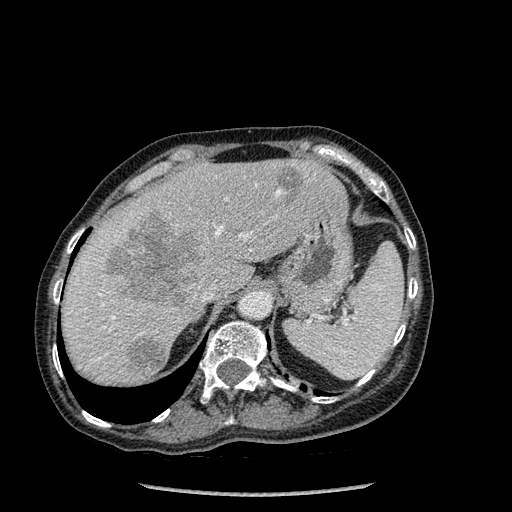 512x512. CT slice. Bone — left=225, top=416, right=233, bottom=424; left=311, top=397, right=336, bottom=403; left=200, top=321, right=266, bottom=403; left=391, top=324, right=405, bottom=346; left=53, top=278, right=62, bottom=303; left=270, top=377, right=297, bottom=391; left=408, top=278, right=417, bottom=299; left=52, top=344, right=62, bottom=376; left=357, top=369, right=375, bottom=385; left=153, top=409, right=169, bottom=422; left=370, top=179, right=389, bottom=201; left=67, top=230, right=82, bottom=253; left=404, top=227, right=415, bottom=249; left=82, top=411, right=110, bottom=427.
Hepatic lesion — left=127, top=336, right=164, bottom=375; left=106, top=212, right=199, bottom=307; left=278, top=167, right=300, bottom=207.
Lung — left=297, top=382, right=320, bottom=395; left=58, top=337, right=201, bottom=424.
Liver — left=62, top=158, right=344, bottom=386.